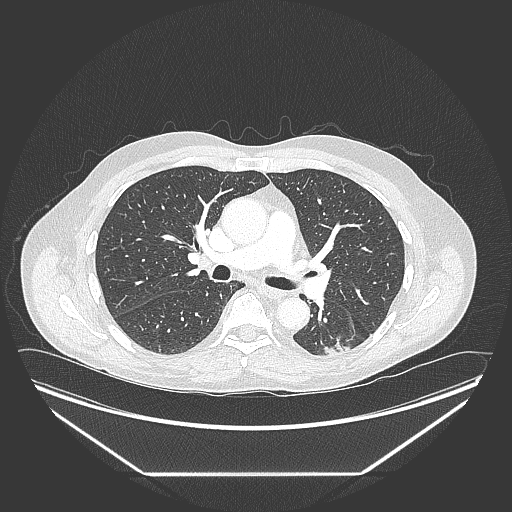 Chest, CT scan slice, 512x512 px
lung_tumor:
  - <bbox>318, 334, 353, 355</bbox>